CT scan slice

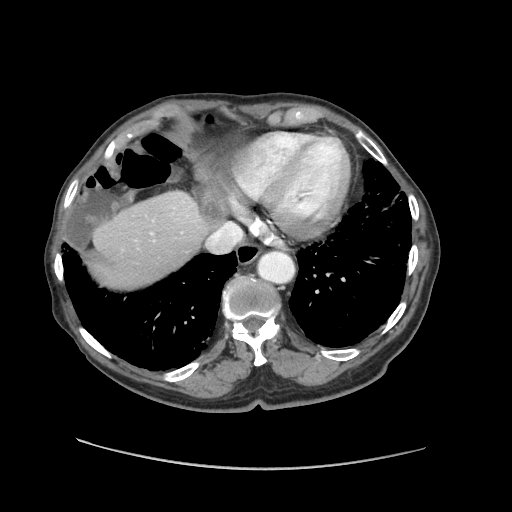
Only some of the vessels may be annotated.
Liver tumor = rect(202, 198, 219, 222).
Hepatic vessel = rect(208, 222, 241, 252).